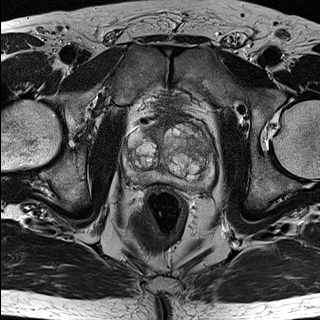
T2-weighted MR.
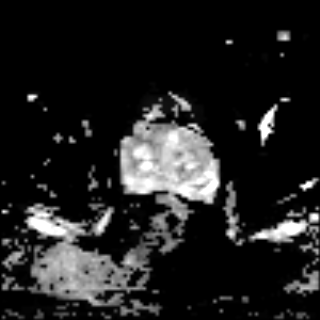
ADC MR image.
Image size 320x320; Prostate
<segmentation>
  <prostate_peripheral_zone>[x1=124, y1=149, x2=214, y2=191]</prostate_peripheral_zone>
  <prostate_transition_zone>[x1=125, y1=124, x2=212, y2=181]</prostate_transition_zone>
</segmentation>